CT scan slice. 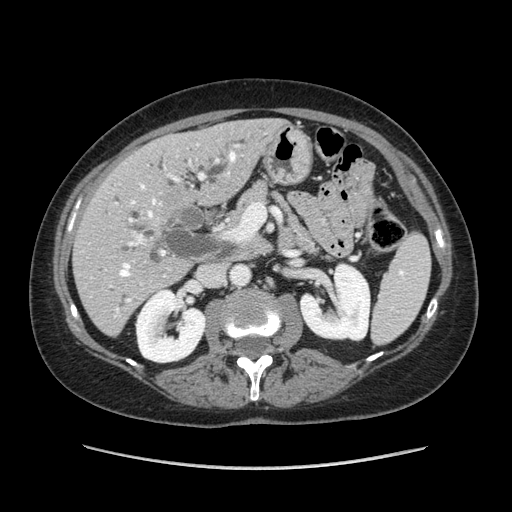

Annotated regions:
* pancreas: <box>231,177,335,262</box>